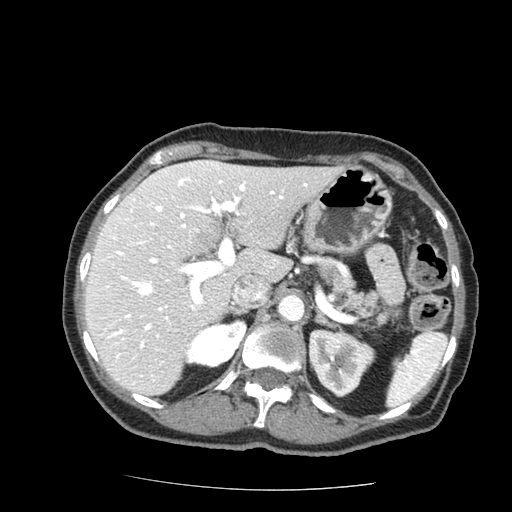 Computed tomography; Abdomen

Pancreas = bbox(318, 258, 384, 324).